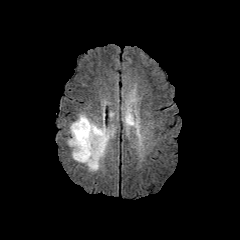
FLAIR MR.
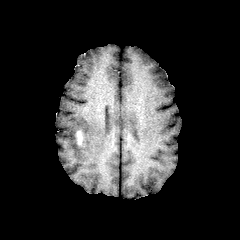
T1-weighted MRI.
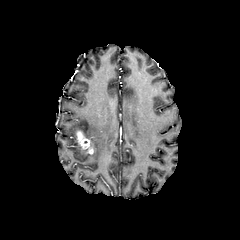
Post-contrast T1-weighted MR image.
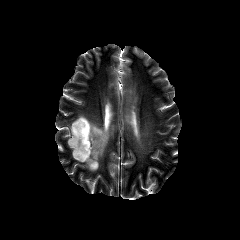
T2-weighted MR of the same slice.
Segmented structures:
- edema: box=[66, 113, 117, 171]; box=[122, 102, 135, 127]
- enhancing tumor: box=[76, 131, 93, 153]